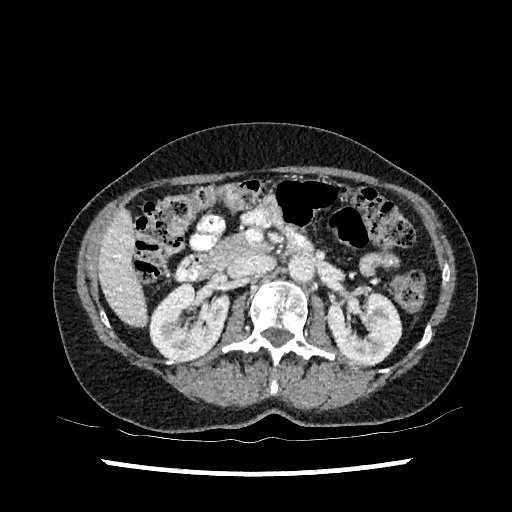

512x512 px | CT

2 kidney regions are located at 328, 294, 400, 364; 150, 284, 228, 360. The liver lies within 99, 210, 146, 326.